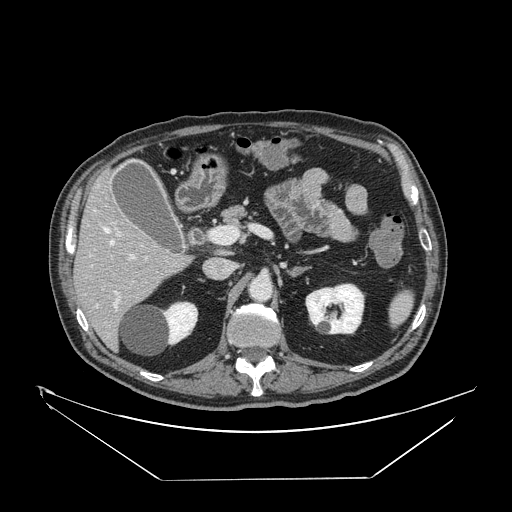 CT slice, Abdomen

Findings:
• pancreas: 219:204:254:228